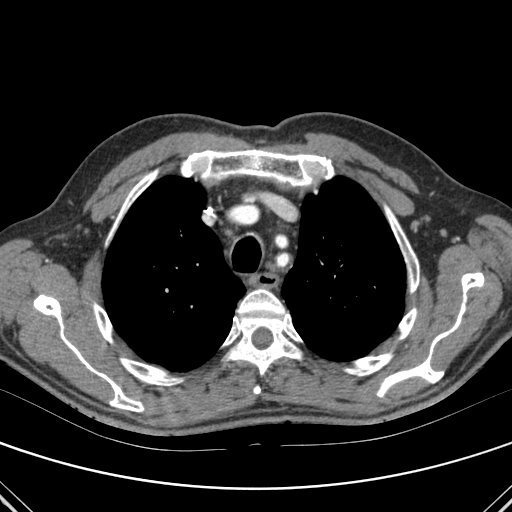
Thorax; CT image
lung: 281:176:405:361, 102:176:245:371 | bone: 399:308:416:339, 33:294:144:411, 181:149:334:185, 377:272:484:396, 385:205:419:293, 93:303:112:342, 109:169:158:237, 120:358:181:385, 345:353:392:375, 222:289:302:374